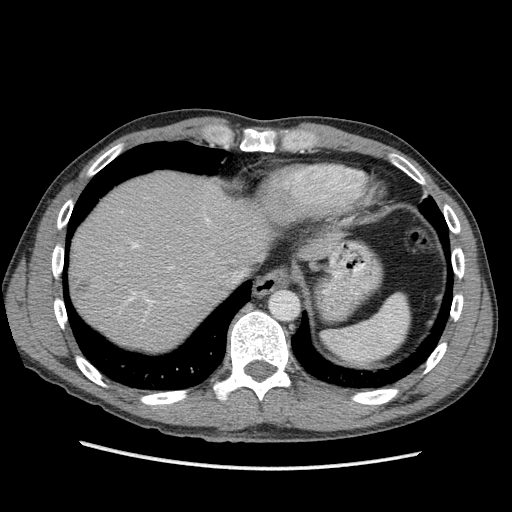
CT image; Liver; 512x512 px
{
  "liver": [
    "x1=296 y1=227 x2=344 y2=261",
    "x1=70 y1=171 x2=282 y2=353"
  ],
  "focal_liver_lesion": [
    "x1=72 y1=276 x2=91 y2=292"
  ]
}